CT slice; Slice 465/856; Field of view 373x373 mm
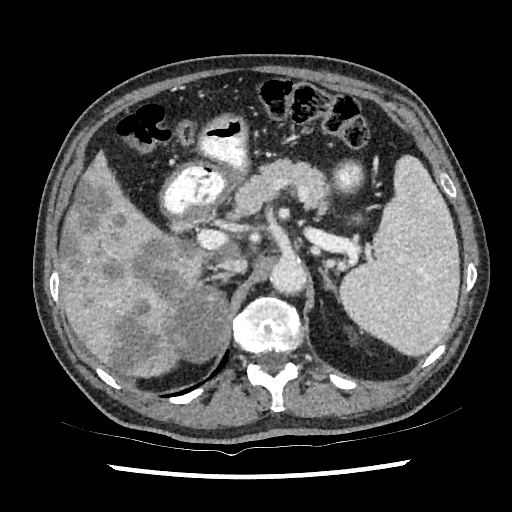

Segmented structures:
• liver: (61,150,179,375), (175,241,238,290), (61,197,74,253)
• focal liver lesion: (132,236,197,299), (108,299,167,371), (61,175,110,284), (109,214,126,241), (100,254,125,281)